Brain
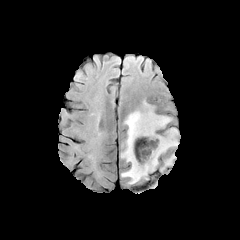
FLAIR magnetic resonance.
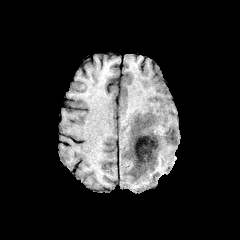
T1-weighted magnetic resonance.
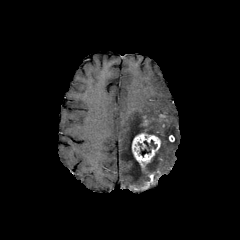
Post-contrast T1-weighted MRI.
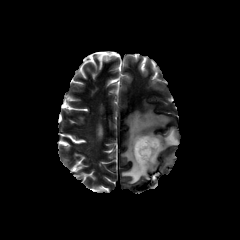
T2-weighted MR of the same slice.
enhancing tumor: l=132, t=133, r=160, b=167 | non-enhancing tumor core: l=138, t=139, r=157, b=157 | edema: l=166, t=153, r=176, b=164; l=121, t=111, r=178, b=184